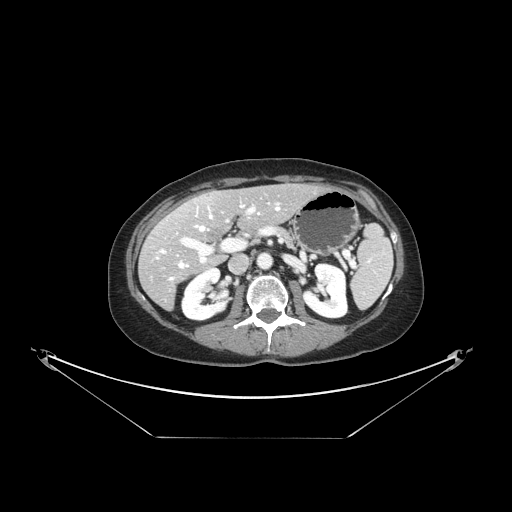

Image size 512x512, Computed tomography

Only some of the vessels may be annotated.
Hepatic vessel — l=276, t=207, r=278, b=209; l=210, t=215, r=211, b=217; l=198, t=226, r=203, b=230; l=248, t=207, r=255, b=211; l=200, t=255, r=205, b=261.